CT slice, Image size 512x512, Slice 53 of 107 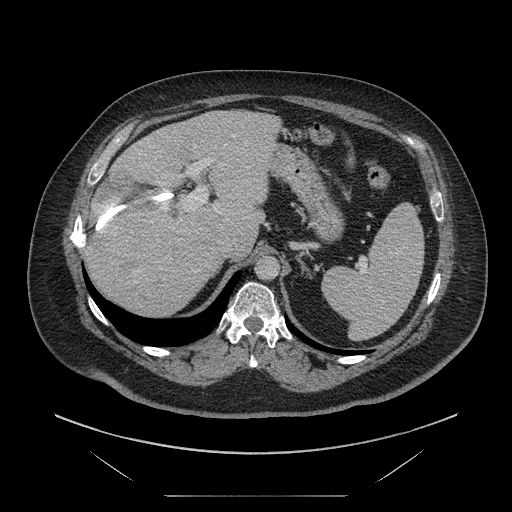
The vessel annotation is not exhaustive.
Findings:
- liver tumor: region(90, 175, 176, 232)
- hepatic vessel: region(181, 154, 223, 212); region(188, 216, 194, 222)